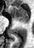 Medial temporal lobe, Magnetic resonance
The posterior hippocampus is at 21, 22, 27, 23. The anterior hippocampus is at 9, 6, 28, 21.